CT slice. Slice index 442. Liver.

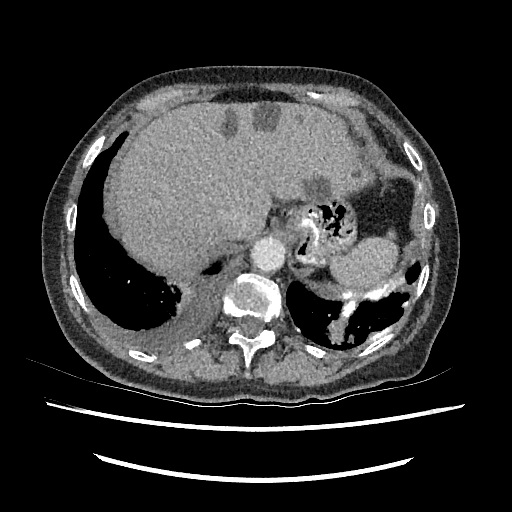 Liver: [116, 103, 354, 270].
Hepatic lesion: [303, 176, 331, 200], [253, 103, 281, 129], [221, 108, 237, 139], [295, 115, 303, 124].